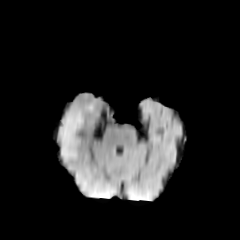
FLAIR MRI.
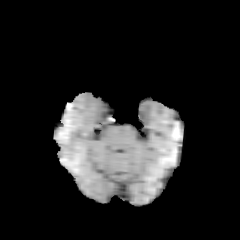
T1-weighted MRI.
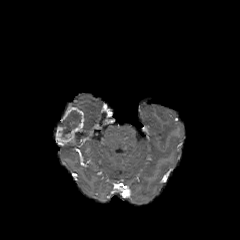
Post-contrast T1-weighted MR.
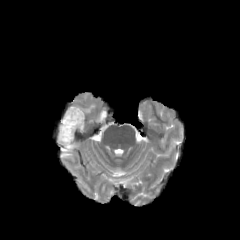
T2-weighted MRI.
Head
enhancing_tumor:
  - region(55, 107, 84, 144)
non-enhancing_tumor_core:
  - region(61, 110, 81, 137)